FLAIR MR.
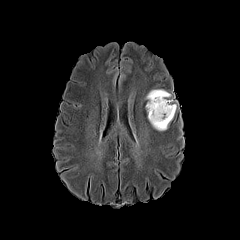
T1-weighted MR.
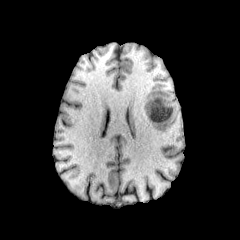
Post-contrast T1-weighted MRI.
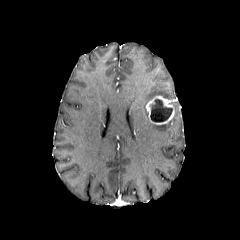
T2-weighted MR.
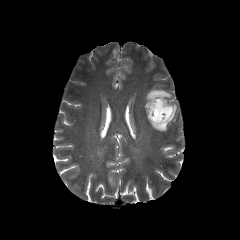
240x240
2 edema regions appear at 150:118:172:131, 145:89:171:99. The non-enhancing tumor core is bounded by 150:99:172:122. The enhancing tumor is located at 144:96:175:125.